512x512. Slice index 42. CT image. Image width 400 mm. 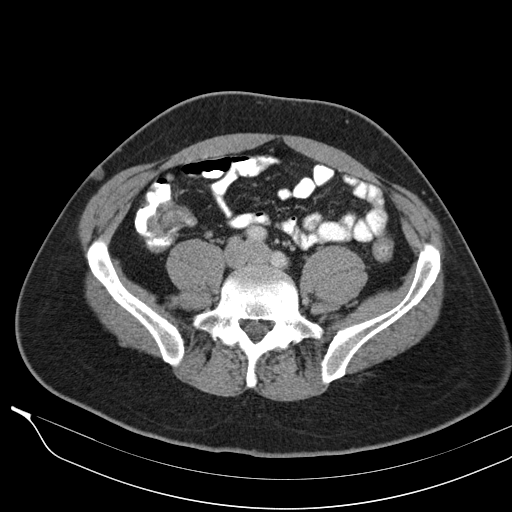 Findings:
- colon tumor: x1=150, y1=244, x2=166, y2=252; x1=146, y1=200, x2=195, y2=237